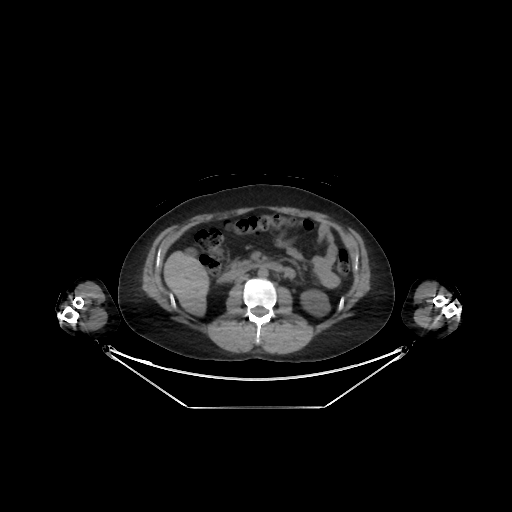

CT
Liver: rect(164, 251, 208, 314).
Kidney: rect(300, 289, 330, 316).